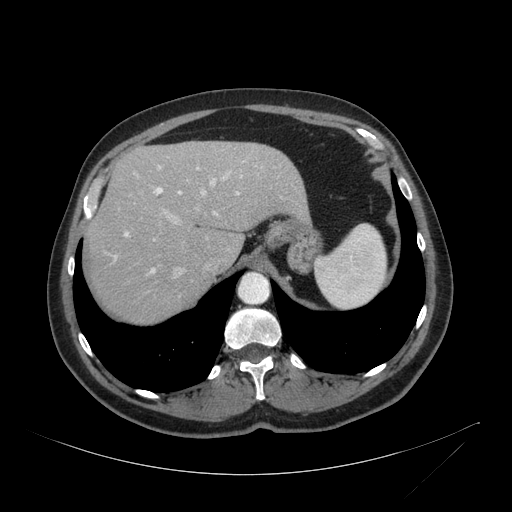 CT slice; Liver

liver: 85,142,307,322